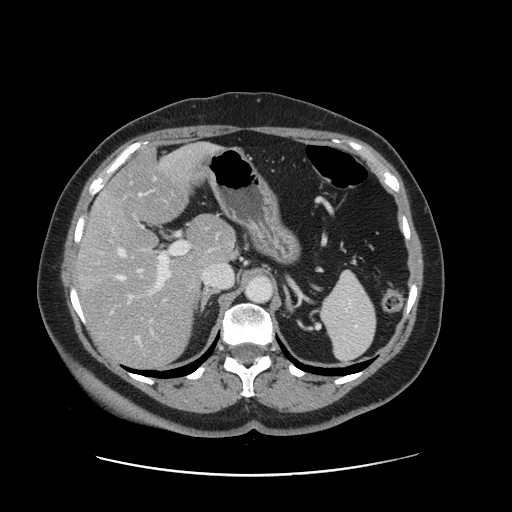
CT scan slice
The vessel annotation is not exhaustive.
Findings:
• hepatic vessel: 119:249:125:256, 118:275:124:279, 150:320:151:322, 128:295:132:302, 138:269:142:274, 145:248:148:250, 135:336:141:345